FLAIR MR.
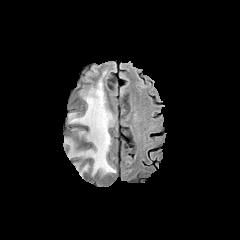
T1-weighted magnetic resonance.
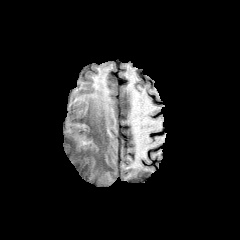
Post-contrast T1-weighted MR.
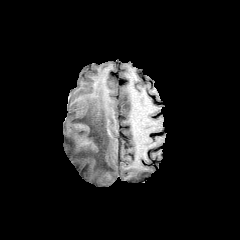
T2-weighted magnetic resonance.
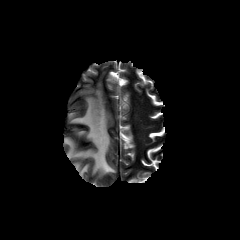
Edema = bbox=[76, 161, 89, 173]; bbox=[66, 80, 115, 176].